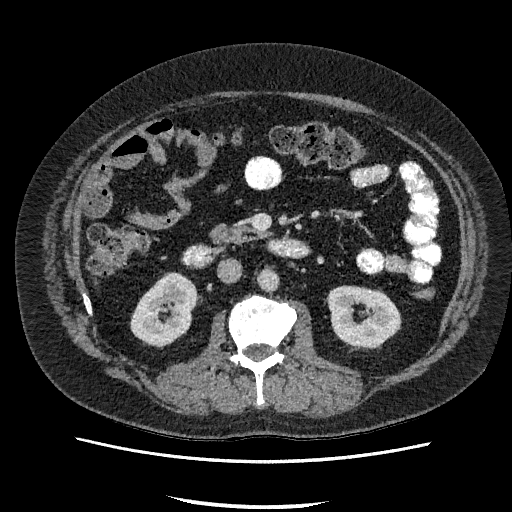
Abdomen; CT scan slice; 512x512 px
Kidney: bbox=[131, 274, 195, 344]; bbox=[329, 287, 399, 346].